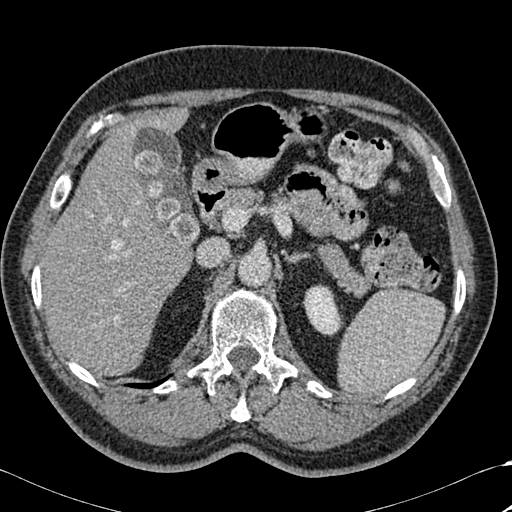
Abdomen | Computed tomography

<segmentation>
  <lung>[127,375,170,388]</lung>
  <kidney>[305,287,339,333]</kidney>
  <bone>[90,122,101,133], [231,396,249,421], [455,270,465,312], [307,381,330,397], [31,267,41,305], [386,378,414,398], [70,363,96,385], [50,175,70,207], [154,381,176,393], [188,290,296,392], [434,169,450,206]</bone>
  <liver>[140,110,185,133], [40,122,191,376]</liver>
</segmentation>